CT scan slice
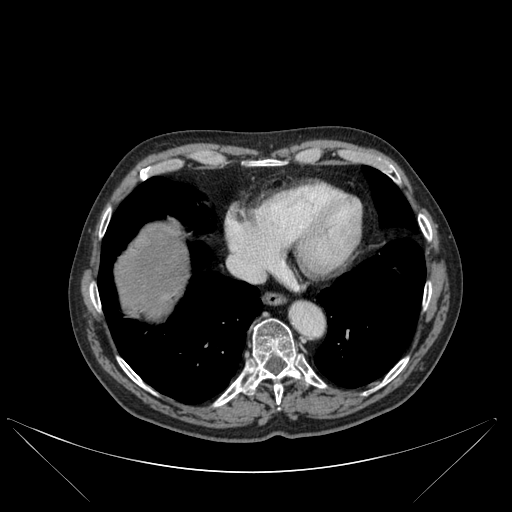 11 bone regions are bounded by 117, 357, 147, 388; 214, 319, 300, 406; 140, 168, 153, 179; 250, 161, 281, 166; 380, 358, 408, 386; 418, 214, 431, 239; 297, 355, 325, 387; 99, 208, 110, 236; 384, 164, 393, 175; 89, 287, 100, 309; 423, 283, 431, 307. The liver lies within 115, 223, 188, 315. 3 lung regions appear at 98, 177, 262, 403; 362, 166, 417, 233; 314, 238, 425, 388.